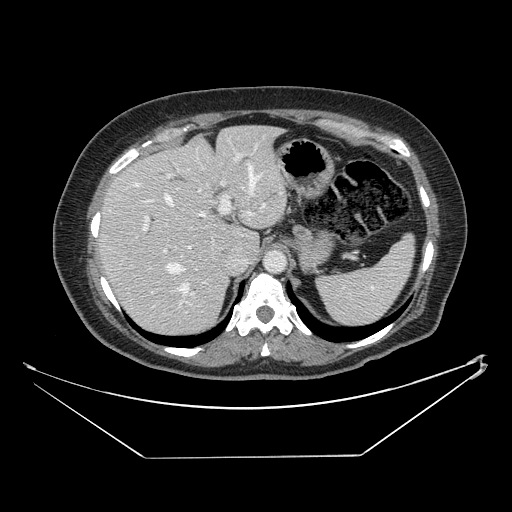 CT image

The pancreas lies within region(291, 223, 312, 244).